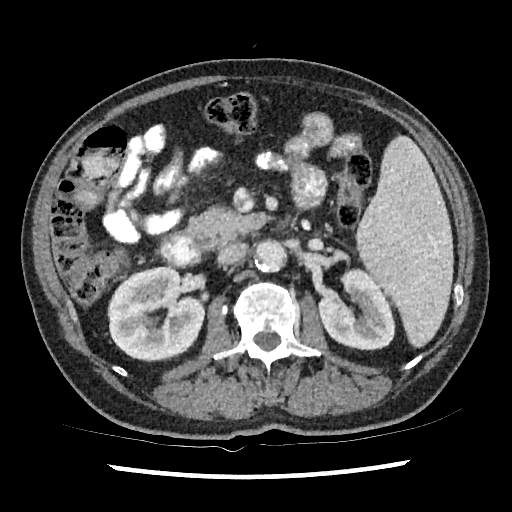

Image size 512x512; Abdomen; Computed tomography

kidney:
  - {"x1": 319, "y1": 270, "x2": 394, "y2": 349}
  - {"x1": 108, "y1": 266, "x2": 204, "y2": 359}